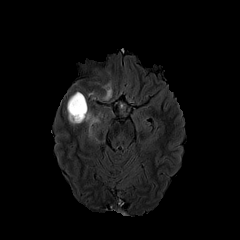
FLAIR magnetic resonance.
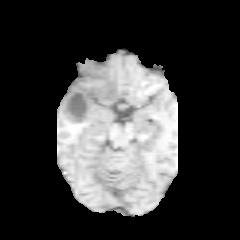
T1-weighted magnetic resonance.
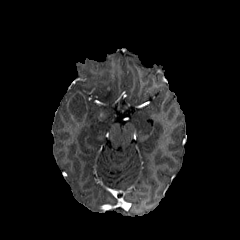
Same slice, post-contrast T1-weighted magnetic resonance.
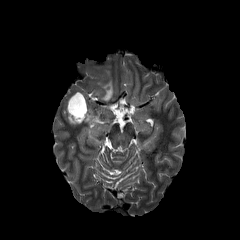
T2-weighted MRI of the same slice.
Brain | 240x240 px
non-enhancing_tumor_core:
  - [x1=68, y1=93, x2=86, y2=118]
edema:
  - [x1=68, y1=112, x2=77, y2=126]
  - [x1=85, y1=110, x2=100, y2=142]
  - [x1=101, y1=83, x2=112, y2=101]